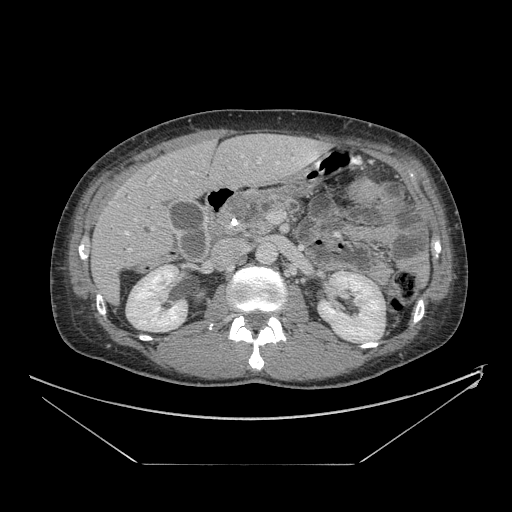 512x512. CT.
<segmentation>
  <pancreatic_tumor>{"x1": 223, "y1": 195, "x2": 263, "y2": 226}</pancreatic_tumor>
  <pancreas>{"x1": 215, "y1": 187, "x2": 299, "y2": 239}</pancreas>
</segmentation>